FLAIR magnetic resonance.
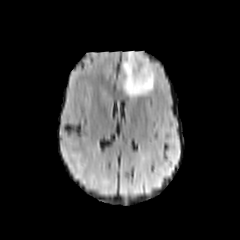
T1-weighted MR image.
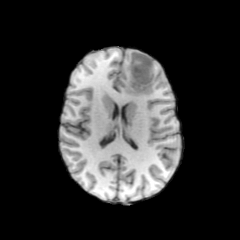
Post-contrast T1-weighted MR image.
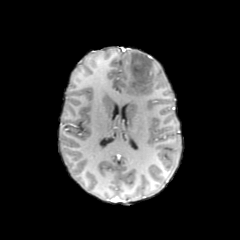
T2-weighted MRI.
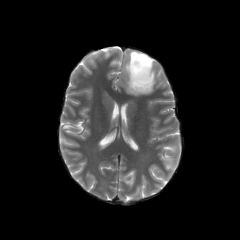
Brain | Image size 240x240
The non-enhancing tumor core lies within [129,52,153,93]. The edema is located at [123,50,141,95].